CT scan slice, Slice 59/89
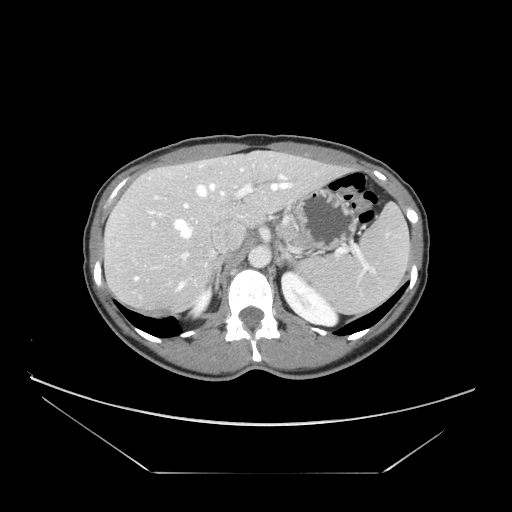
<segmentation>
  <pancreas>(276, 222, 310, 248)</pancreas>
</segmentation>